CT scan slice. Abdomen. 512x512 px.

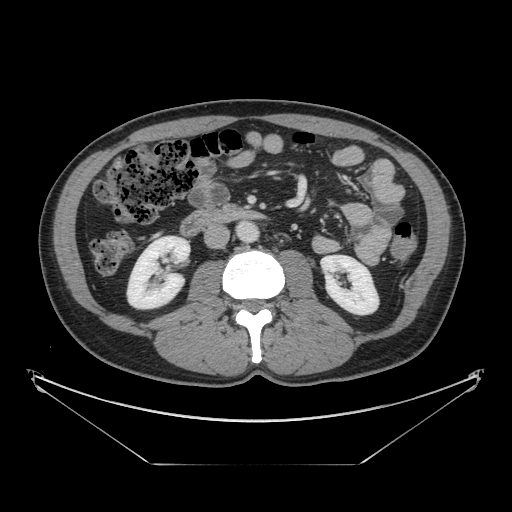

{"pancreas": ["197 208 222 224"]}